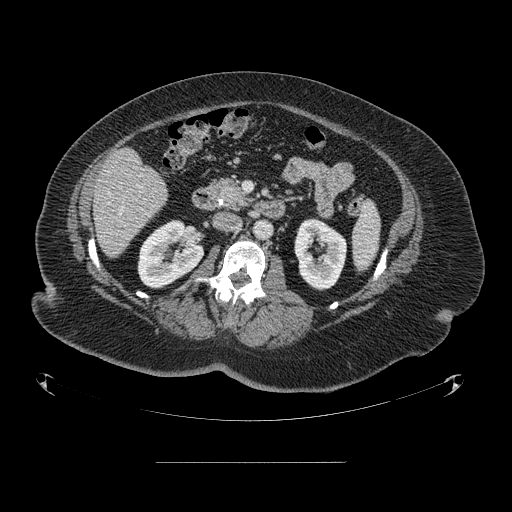

CT scan slice | 512x512 px
pancreas:
  - {"x1": 209, "y1": 178, "x2": 253, "y2": 210}